CT slice. Image width 406 mm.
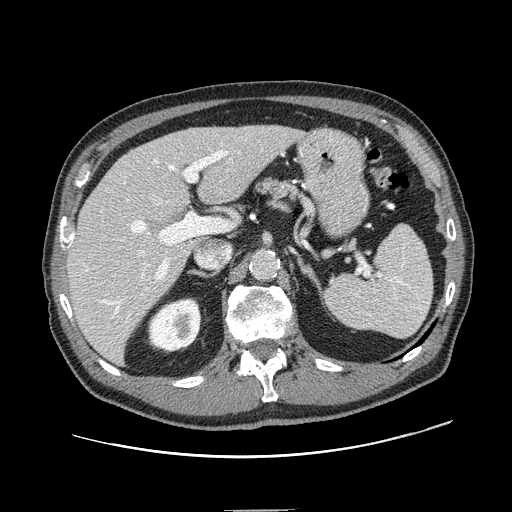 Segmented structures:
• pancreas: (252, 176, 306, 203)